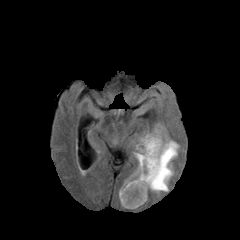
FLAIR MRI.
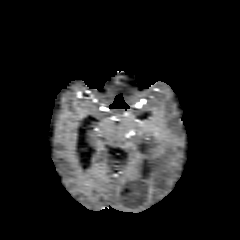
T1-weighted magnetic resonance.
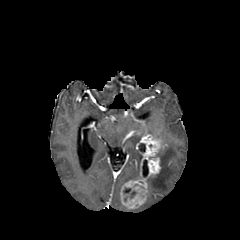
Post-contrast T1-weighted MRI.
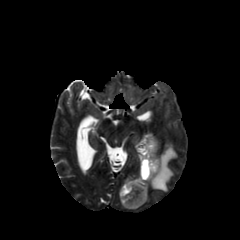
T2-weighted MR image of the same slice.
Head
enhancing tumor: box(119, 134, 161, 208) | non-enhancing tumor core: box(142, 160, 148, 177); box(137, 143, 145, 153); box(123, 188, 137, 198) | edema: box(134, 152, 141, 166); box(147, 141, 178, 193)